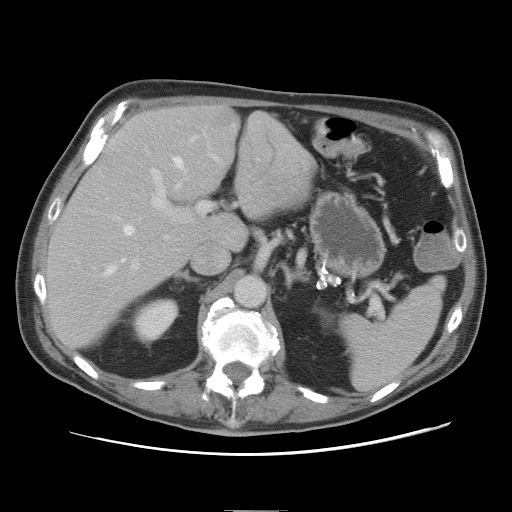 CT; Liver

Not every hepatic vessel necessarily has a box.
<segmentation>
  <hepatic_vessel>[x1=124, y1=225, x2=134, y2=235], [x1=212, y1=155, x2=218, y2=160], [x1=122, y1=258, x2=125, y2=262], [x1=165, y1=236, x2=168, y2=239], [x1=151, y1=169, x2=165, y2=208], [x1=192, y1=137, x2=196, y2=140], [x1=177, y1=184, x2=181, y2=187], [x1=174, y1=157, x2=183, y2=168], [x1=198, y1=202, x2=204, y2=207], [x1=106, y1=265, x2=115, y2=274], [x1=132, y1=261, x2=138, y2=269]</hepatic_vessel>
</segmentation>